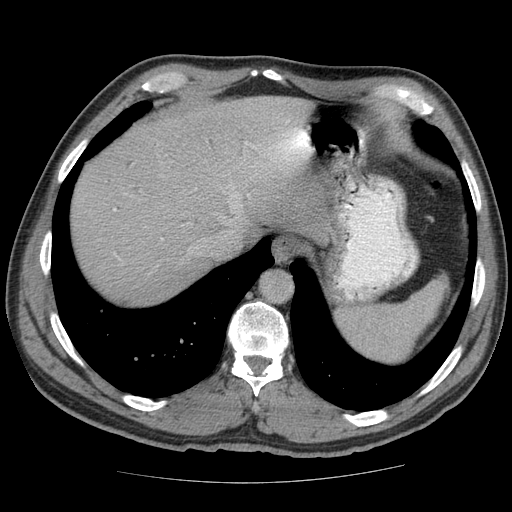
CT image

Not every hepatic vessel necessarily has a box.
hepatic_vessel:
  - <bbox>187, 156, 257, 255</bbox>
  - <bbox>181, 225, 183, 226</bbox>
  - <bbox>260, 174, 266, 177</bbox>
  - <bbox>244, 142, 252, 147</bbox>
  - <bbox>253, 147, 257, 150</bbox>
  - <bbox>113, 209, 115, 211</bbox>
  - <bbox>113, 253, 115, 256</bbox>